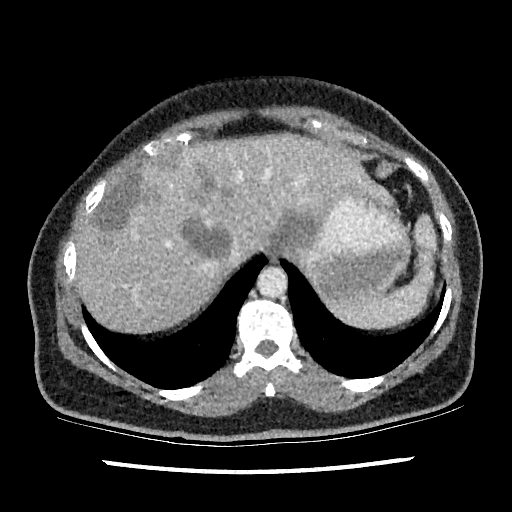 Computed tomography

liver:
  - 289, 245, 301, 252
  - 77, 135, 393, 333
liver_lesion:
  - 192, 167, 214, 202
  - 95, 172, 145, 230
  - 271, 216, 315, 249
  - 159, 157, 175, 170
  - 181, 218, 230, 258